Slice index 74, 240x240 px, Head
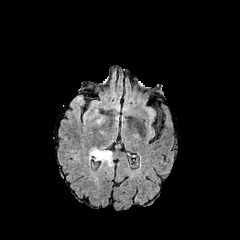
FLAIR MR image.
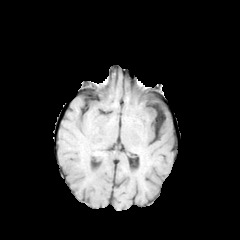
Same slice, T1-weighted MR image.
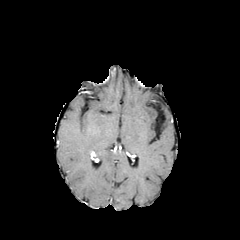
Post-contrast T1-weighted magnetic resonance.
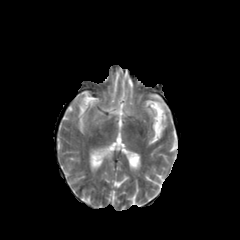
T2-weighted MRI.
2 edema regions are bounded by [95,109,104,123], [89,146,113,167].